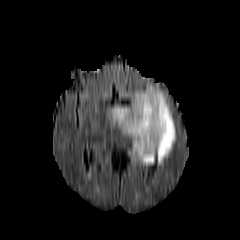
FLAIR MR.
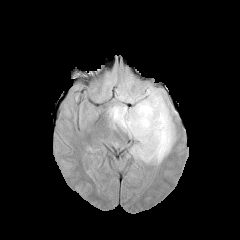
T1-weighted MR.
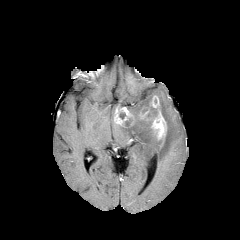
Same slice, post-contrast T1-weighted MR.
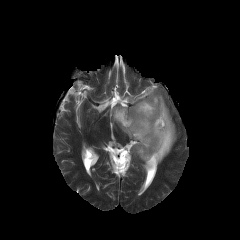
T2-weighted MR image.
Image size 240x240
2 edema regions appear at bbox(118, 85, 175, 165); bbox(110, 106, 122, 119). The non-enhancing tumor core appears at bbox(140, 104, 155, 124). 3 enhancing tumor regions appear at bbox(114, 107, 131, 124); bbox(151, 96, 159, 107); bbox(151, 111, 166, 139).